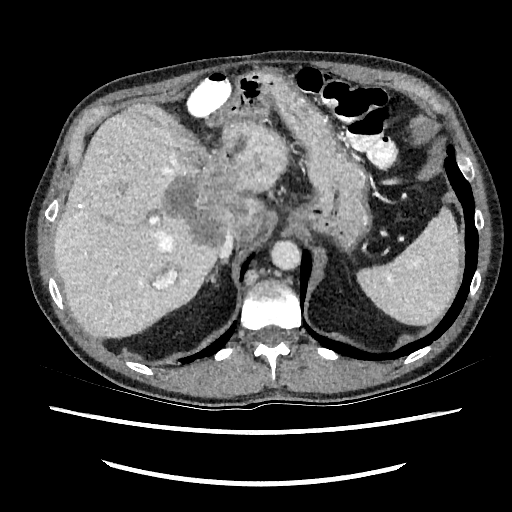
CT. 512x512.
Liver at [53, 104, 289, 337].
Liver lesion at [163, 149, 264, 247].